Slice index 43 | Image size 512x512 | CT image

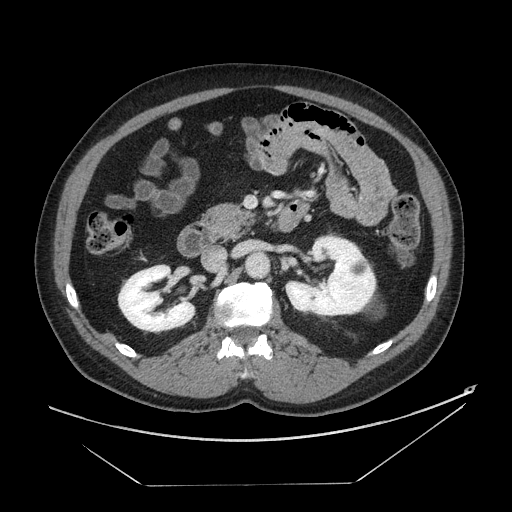
pancreas:
  - (left=203, top=203, right=257, bottom=240)